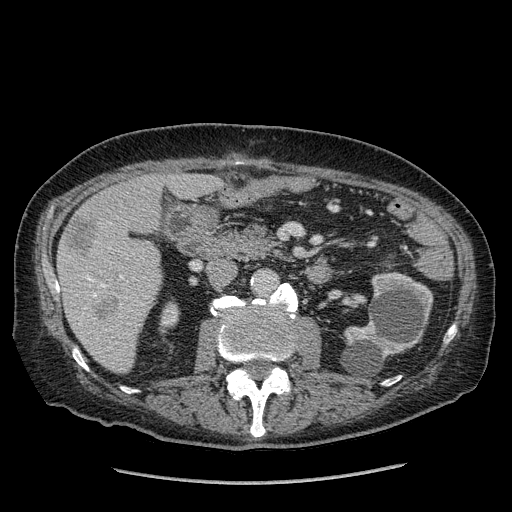

Computed tomography. Liver.
2 focal liver lesion regions are bounded by <bbox>68, 215, 96, 252</bbox>, <bbox>96, 295, 114, 318</bbox>. 3 kidney regions are located at <bbox>161, 304, 177, 326</bbox>, <bbox>372, 272, 432, 320</bbox>, <bbox>344, 320, 422, 357</bbox>. The liver is bounded by <bbox>58, 173, 222, 373</bbox>.